Field of view 240 mm wide, 1.00 mm slice spacing
FLAIR MR.
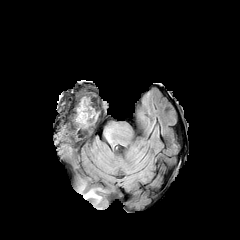
T1-weighted MR.
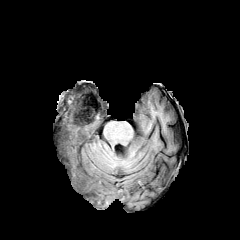
Post-contrast T1-weighted MR image.
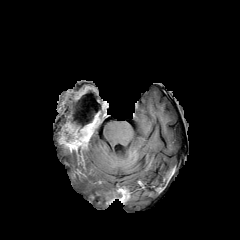
T2-weighted MRI.
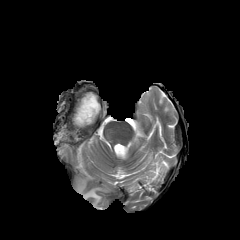
{"enhancing_tumor": ["bbox(83, 112, 98, 127)", "bbox(58, 132, 72, 152)"], "non-enhancing_tumor_core": ["bbox(60, 118, 99, 161)", "bbox(76, 102, 95, 124)"], "edema": ["bbox(72, 101, 84, 127)", "bbox(77, 173, 107, 206)", "bbox(82, 148, 90, 167)"]}